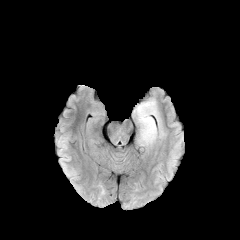
FLAIR MR.
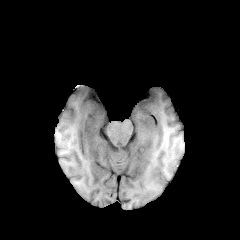
Same slice, T1-weighted MR image.
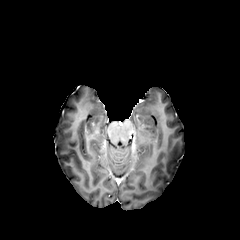
Post-contrast T1-weighted MR of the same slice.
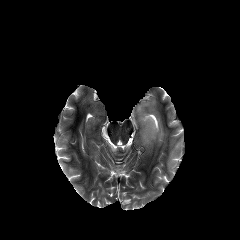
T2-weighted magnetic resonance.
Image size 240x240 | Head
Segmented structures:
• edema: left=134, top=98, right=163, bottom=146